Thorax, 512x512, CT slice
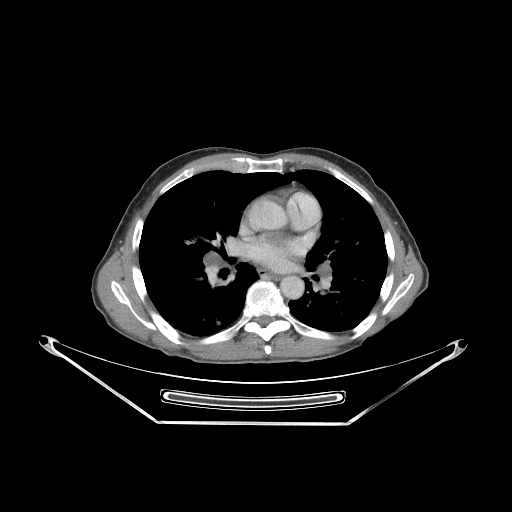 Bone = (x1=236, y1=281, x2=301, y2=340), (x1=346, y1=181, x2=371, y2=201), (x1=161, y1=177, x2=180, y2=192), (x1=308, y1=327, x2=331, y2=338), (x1=111, y1=281, x2=231, y2=345), (x1=133, y1=267, x2=146, y2=299), (x1=241, y1=158, x2=281, y2=172), (x1=385, y1=232, x2=394, y2=259), (x1=133, y1=220, x2=142, y2=249), (x1=353, y1=274, x2=413, y2=337).
Lung = (x1=139, y1=170, x2=387, y2=336).